FLAIR MR.
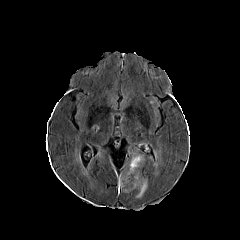
T1-weighted magnetic resonance.
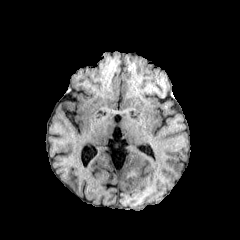
Post-contrast T1-weighted MRI.
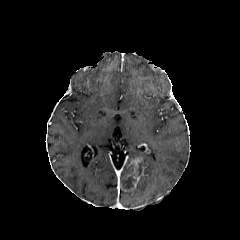
T2-weighted magnetic resonance.
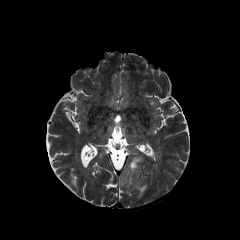
Brain.
The enhancing tumor is located at l=119, t=156, r=143, b=192. 2 non-enhancing tumor core regions are bounded by l=122, t=175, r=134, b=189; l=137, t=161, r=148, b=178. 3 edema regions are located at l=129, t=149, r=144, b=157; l=153, t=150, r=161, b=170; l=135, t=178, r=147, b=197.